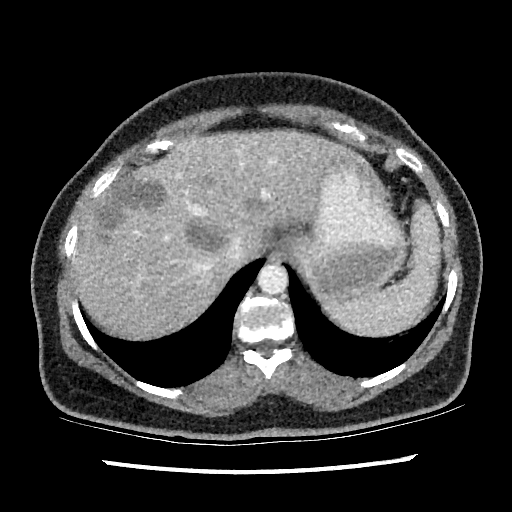

CT scan slice.

liver:
  - x1=75 y1=130 x2=375 y2=336
focal_liver_lesion:
  - x1=187 y1=226 x2=226 y2=251
  - x1=247 y1=198 x2=261 y2=209
  - x1=98 y1=234 x2=108 y2=242
  - x1=97 y1=174 x2=164 y2=229
  - x1=204 y1=177 x2=214 y2=186